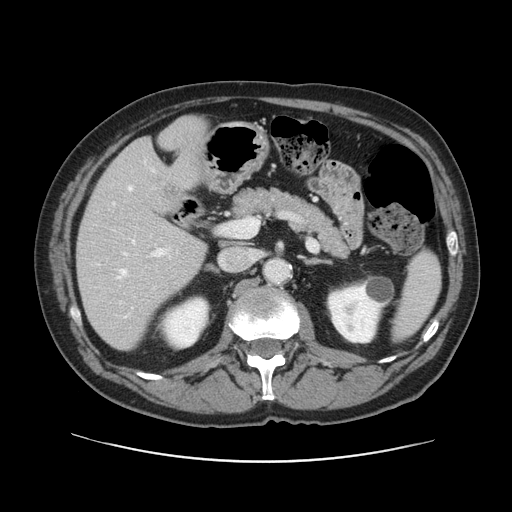

CT scan slice. Abdomen. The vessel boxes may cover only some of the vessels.
6 hepatic vessel regions are bounded by <box>112,203,114,204</box>, <box>153,248,164,256</box>, <box>128,186,131,189</box>, <box>123,253,127,254</box>, <box>117,269,126,278</box>, <box>132,240,134,243</box>.